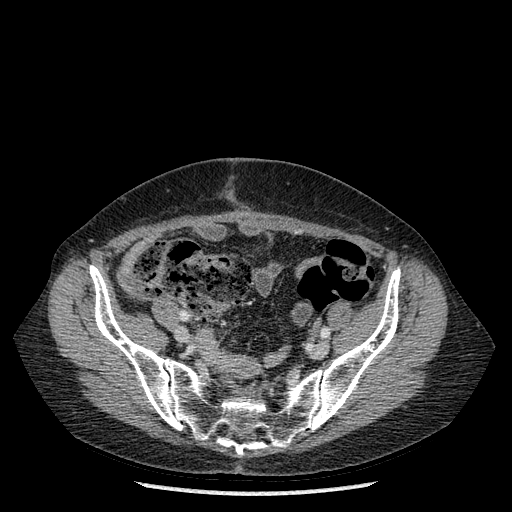
512x512, CT image
The bone appears at rect(89, 265, 400, 456).